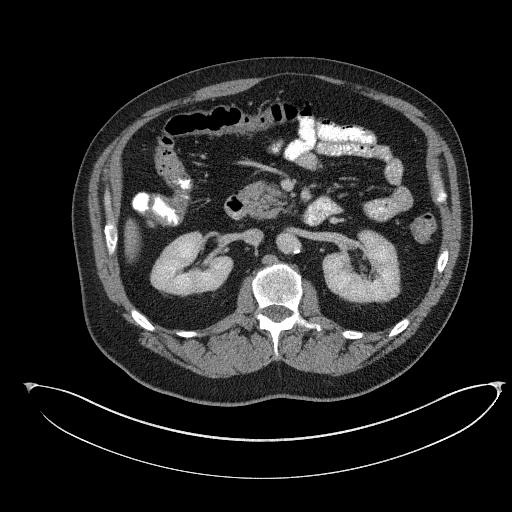
CT image.
<segmentation>
  <pancreas>(242, 180, 284, 219)</pancreas>
</segmentation>